Brain | Slice index 87
FLAIR magnetic resonance.
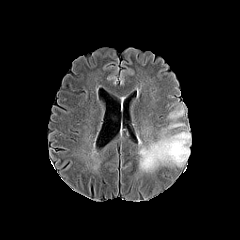
T1-weighted MR image.
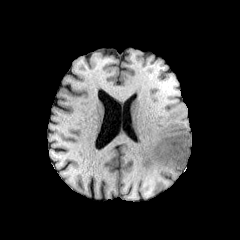
Post-contrast T1-weighted MR.
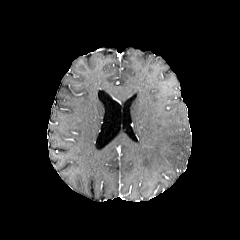
T2-weighted MR.
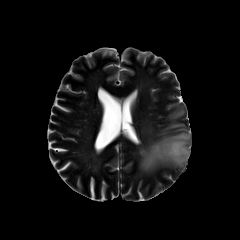
edema:
  - x1=140 y1=131 x2=190 y2=171